Image width 348 mm | CT scan slice | 512x512 | Slice index 383
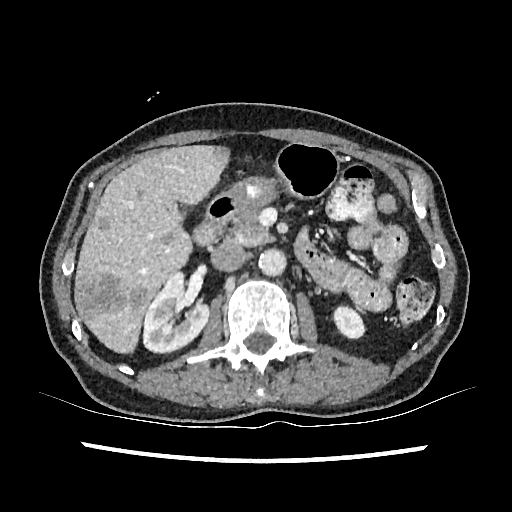 5 liver lesion regions are located at [98, 217, 109, 230], [210, 146, 227, 162], [75, 274, 126, 318], [160, 232, 175, 244], [129, 287, 147, 310]. 2 kidney regions are located at [334, 307, 363, 337], [143, 271, 208, 352]. The liver lies within [74, 145, 226, 352].